Slice 73 of 155. Field of view 240 mm wide, 1.00 mm slice spacing. Brain.
FLAIR MRI.
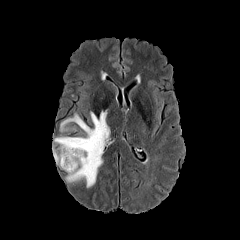
T1-weighted MR image.
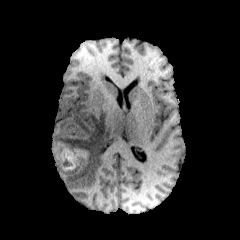
Post-contrast T1-weighted MR image.
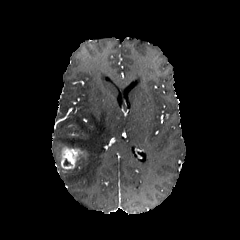
T2-weighted MR image.
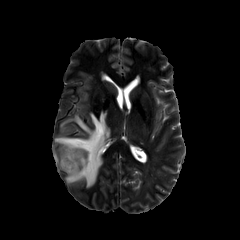
edema: bbox(53, 112, 110, 188) | enhancing tumor: bbox(61, 147, 84, 170) | non-enhancing tumor core: bbox(76, 151, 87, 166)